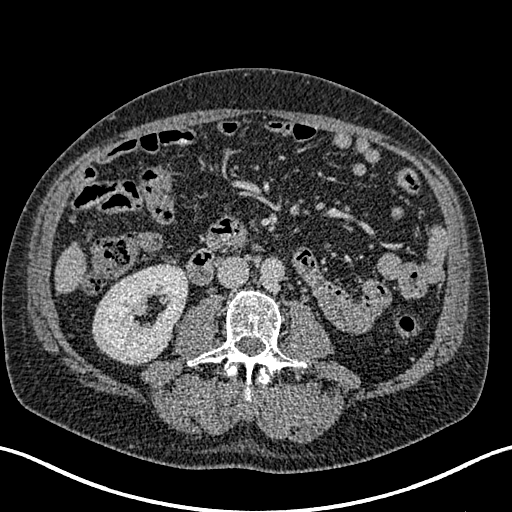 512x512; Computed tomography
<segmentation>
  <kidney>x1=93 y1=265 x2=187 y2=363</kidney>
  <liver>x1=56 y1=243 x2=84 y2=293</liver>
</segmentation>